T2-weighted magnetic resonance.
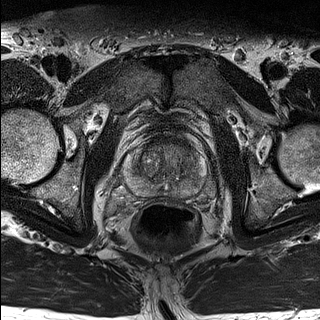
ADC MR.
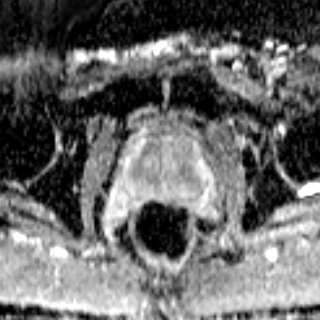
prostate transition zone: l=133, t=141, r=194, b=183 | prostate peripheral zone: l=125, t=150, r=203, b=195